Brain. Slice index 86. 240x240.
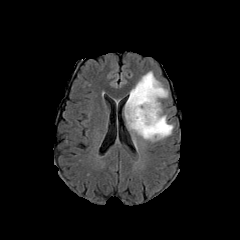
FLAIR MR.
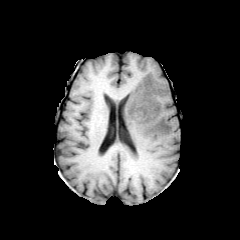
T1-weighted MR image.
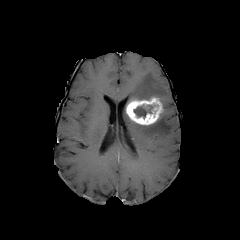
Same slice, post-contrast T1-weighted MRI.
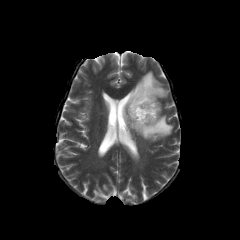
T2-weighted MR of the same slice.
The non-enhancing tumor core is located at rect(134, 106, 146, 116). The enhancing tumor appears at rect(125, 96, 162, 125). 2 edema regions are bounded by rect(125, 114, 173, 141); rect(129, 71, 168, 99).